Hippocampus | MR image

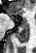

The posterior hippocampus is bounded by 15:23:29:42. 2 anterior hippocampus regions are bounded by 22:18:26:22, 12:16:13:18.